Slice 69 of 155.
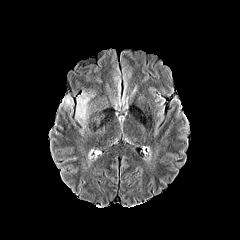
FLAIR magnetic resonance.
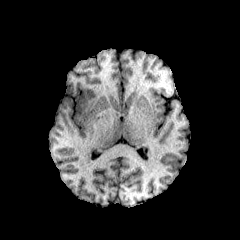
Same slice, T1-weighted MR.
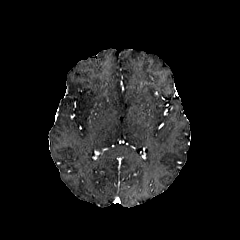
Post-contrast T1-weighted MR.
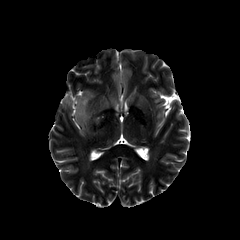
T2-weighted MRI of the same slice.
2 edema regions appear at rect(74, 93, 91, 132); rect(59, 98, 73, 113).